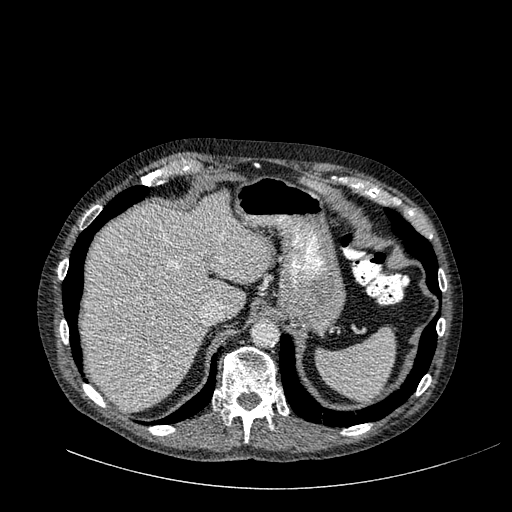

CT slice

The liver is bounded by left=81, top=192, right=270, bottom=410.